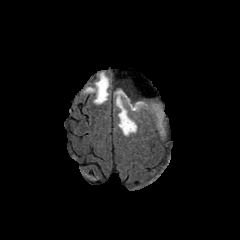
FLAIR magnetic resonance.
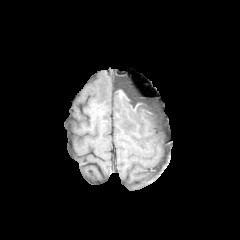
T1-weighted MR image of the same slice.
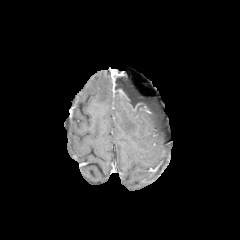
Post-contrast T1-weighted MRI.
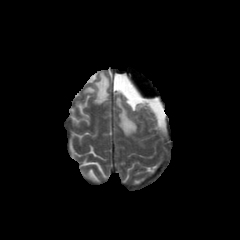
Same slice, T2-weighted MR.
Head; 240x240 px
2 non-enhancing tumor core regions are located at 128:96:140:105, 144:100:161:117. 3 edema regions appear at 157:114:163:129, 114:86:156:135, 84:72:110:104.